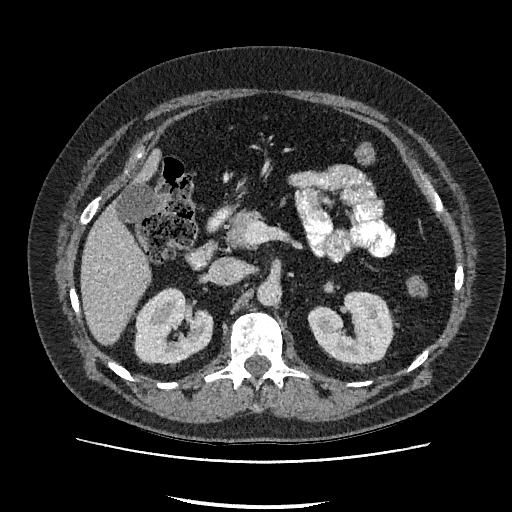
CT, 512x512 px, Abdomen
{
  "liver": [
    "[81,202,150,343]",
    "[135,151,159,182]"
  ],
  "kidney": [
    "[136,289,211,363]",
    "[309,293,392,362]"
  ]
}